Slice 90/155
FLAIR MR.
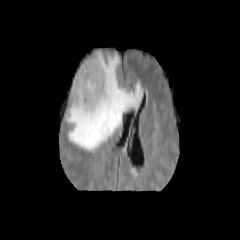
T1-weighted MRI.
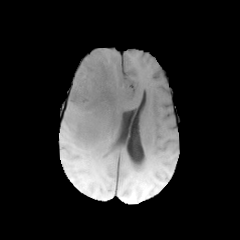
Post-contrast T1-weighted MR image.
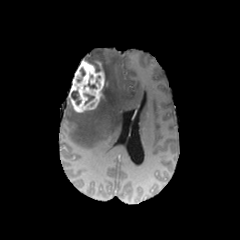
T2-weighted MR.
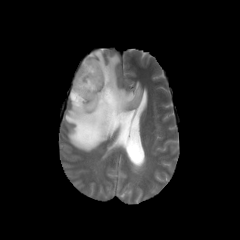
<segmentation>
  <enhancing_tumor>(left=68, top=60, right=105, bottom=112)</enhancing_tumor>
  <non-enhancing_tumor_core>(left=99, top=75, right=108, bottom=103), (left=85, top=94, right=94, bottom=104), (left=85, top=60, right=100, bottom=71), (left=71, top=91, right=81, bottom=105)</non-enhancing_tumor_core>
  <edema>(left=65, top=50, right=142, bottom=152)</edema>
</segmentation>